Abdomen; Computed tomography; 512x512 px; Slice index 107 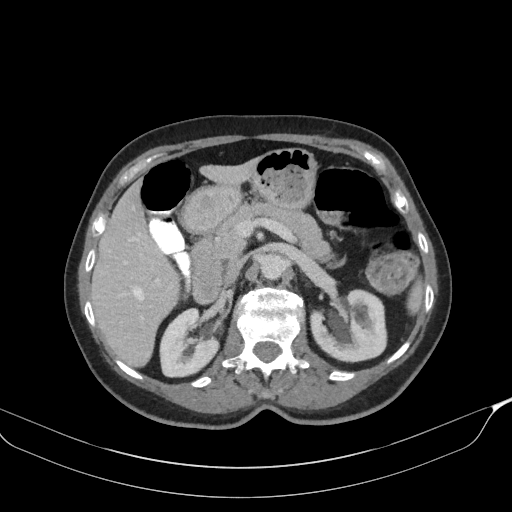

Pancreas: [214, 203, 329, 272].